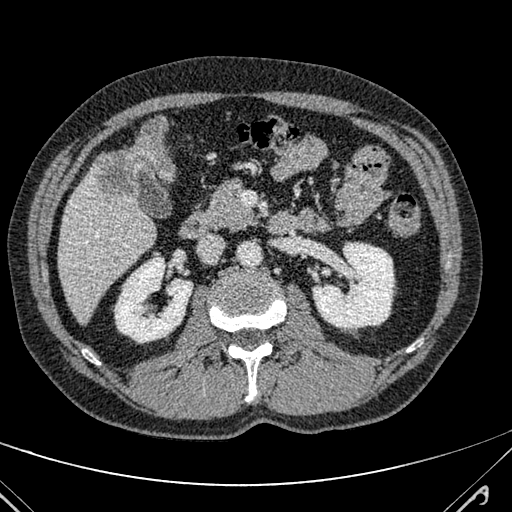

CT, 512x512, Abdomen
• focal liver lesion: [96,116,174,198]
• liver: [59,160,153,322]